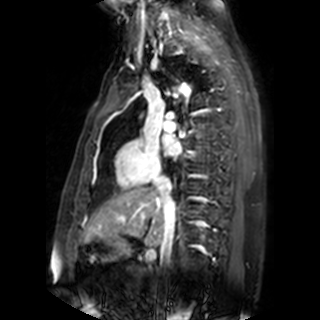 Cardiac, Magnetic resonance
left_atrium:
  - x1=162 y1=134 x2=180 y2=154